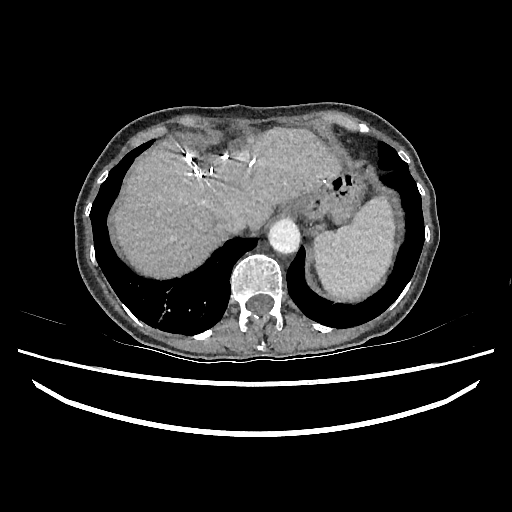 Image size 512x512. CT scan slice. Abdomen.
Liver — {"x1": 114, "y1": 127, "x2": 339, "y2": 277}.